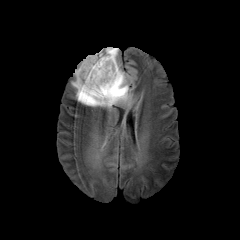
FLAIR magnetic resonance.
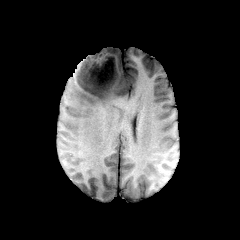
T1-weighted MR image.
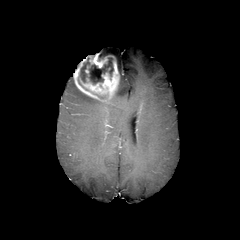
Post-contrast T1-weighted MR image.
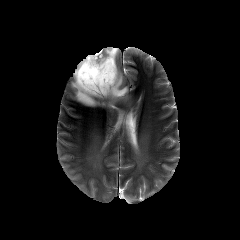
T2-weighted MR.
Enhancing tumor at (x1=89, y1=53, x2=107, y2=67), (x1=73, y1=56, x2=119, y2=100).
Non-enhancing tumor core at (x1=78, y1=52, x2=117, y2=90).
Edema at (x1=99, y1=47, x2=119, y2=58), (x1=71, y1=59, x2=133, y2=109).